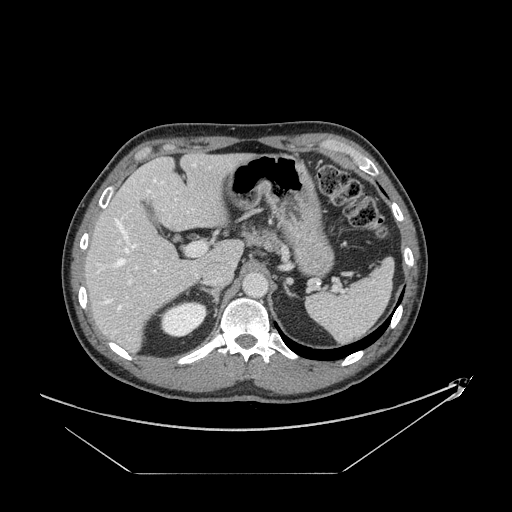 Abdomen | CT scan slice
- pancreas: 242,227,282,253